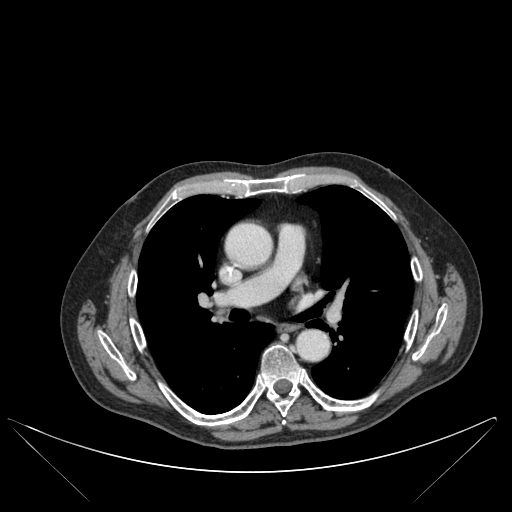
CT scan slice

Annotated regions:
- lung: left=137, top=195, right=274, bottom=414; left=293, top=185, right=412, bottom=399
- bone: left=130, top=318, right=145, bottom=350; left=405, top=311, right=417, bottom=348; left=412, top=305, right=447, bottom=359; left=231, top=175, right=297, bottom=195; left=360, top=186, right=392, bottom=214; left=98, top=331, right=135, bottom=379; left=411, top=258, right=421, bottom=280; left=128, top=271, right=137, bottom=295; left=156, top=207, right=163, bottom=218; left=159, top=345, right=377, bottom=425